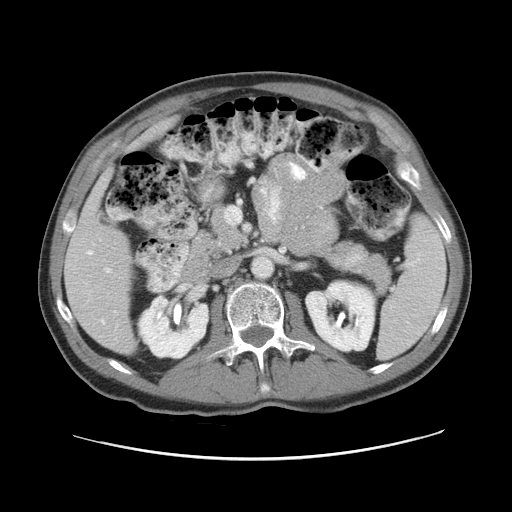 CT slice, Liver
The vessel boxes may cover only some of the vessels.
* hepatic vessel: 114 311 116 312, 105 268 110 271, 101 319 104 323, 87 250 92 253